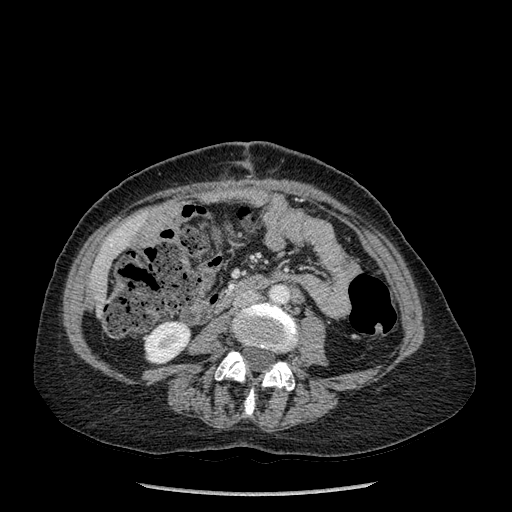
Abdomen, Computed tomography

{
  "kidney": [
    "145 322 189 362"
  ],
  "liver": [
    "90 219 138 308"
  ],
  "bone": [
    "244 388 254 415",
    "262 362 294 390",
    "215 351 247 381",
    "232 303 298 352"
  ]
}